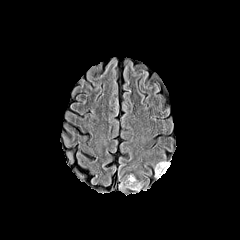
FLAIR MR image.
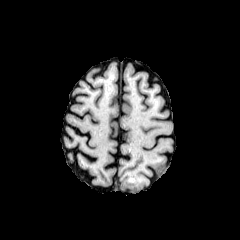
T1-weighted magnetic resonance.
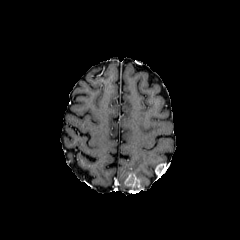
Post-contrast T1-weighted magnetic resonance.
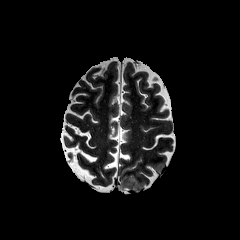
T2-weighted MR.
Head | 240x240
Edema = (x1=118, y1=174, x2=131, y2=191).
Enhancing tumor = (x1=155, y1=163, x2=169, y2=176), (x1=124, y1=173, x2=141, y2=192).